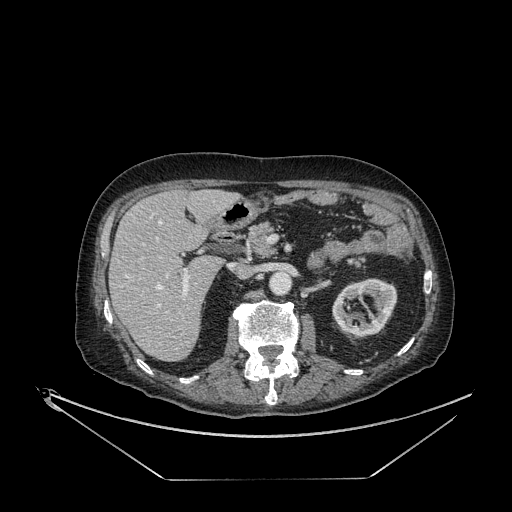
CT scan slice | Abdomen

The kidney is located at <box>332,279,396,337</box>. The liver is located at <box>109,190,237,361</box>.